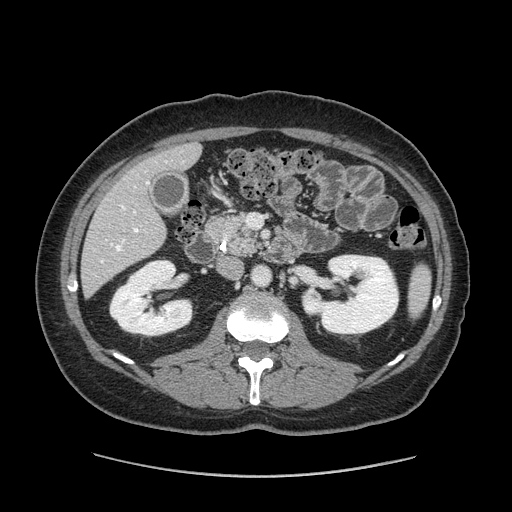 Computed tomography

• pancreas: box(206, 215, 253, 252)